Computed tomography; Liver; 512x512 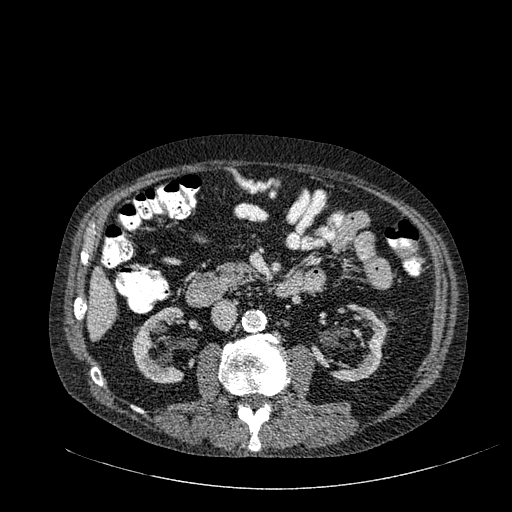

kidney:
  - 132,306,196,383
  - 319,312,326,324
  - 188,320,199,328
  - 314,304,388,381
liver:
  - 89,267,115,339